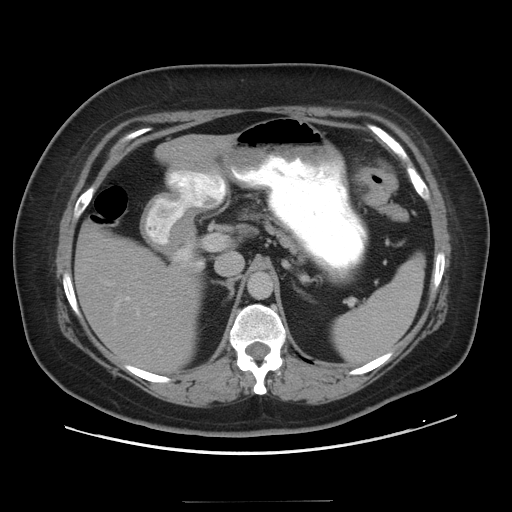 Computed tomography
Colon tumor at <bbox>360, 167, 398, 206</bbox>.